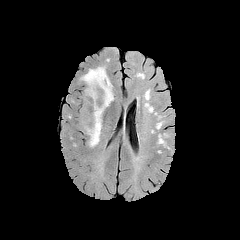
FLAIR MR.
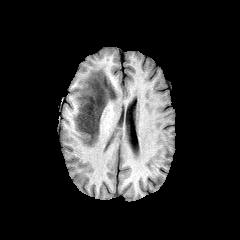
T1-weighted MR image.
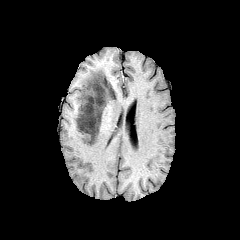
Same slice, post-contrast T1-weighted MR image.
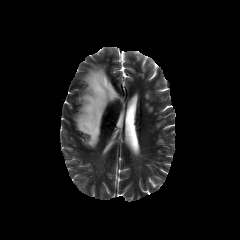
Same slice, T2-weighted MR image.
Brain; Image size 240x240
Non-enhancing tumor core — box(77, 67, 115, 141).
Edema — box(82, 76, 89, 93); box(90, 69, 105, 77); box(84, 117, 102, 147).